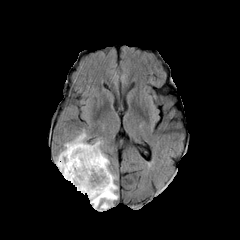
FLAIR MR image.
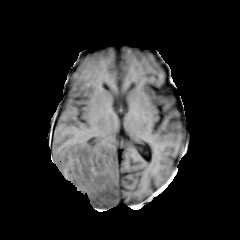
T1-weighted magnetic resonance of the same slice.
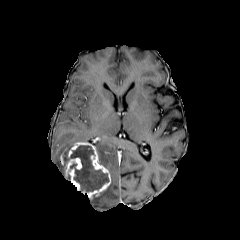
Post-contrast T1-weighted magnetic resonance of the same slice.
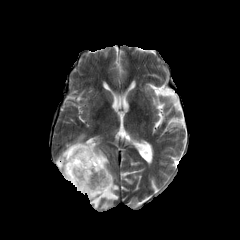
Same slice, T2-weighted MR image.
Brain
Annotated regions:
* non-enhancing tumor core: [94,173,109,189], [70,145,93,191]
* enhancing tumor: [65,142,110,198]
* edema: [82,182,94,189], [79,161,105,187], [55,133,92,178], [90,140,117,210], [80,146,89,159]